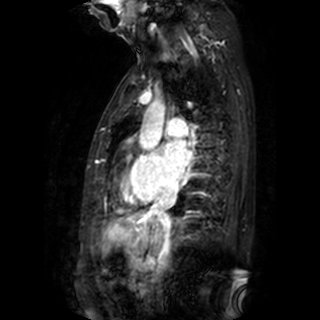

MR
• left atrium: {"x1": 162, "y1": 140, "x2": 191, "y2": 177}